FLAIR MR.
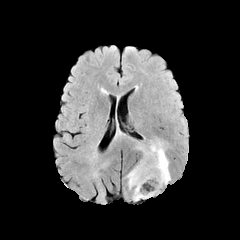
T1-weighted MR.
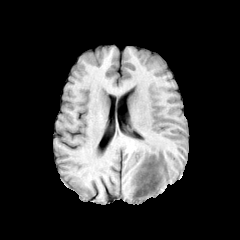
Post-contrast T1-weighted magnetic resonance.
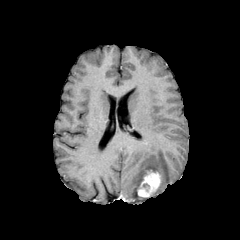
T2-weighted MRI.
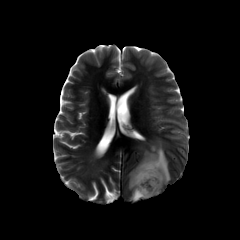
Head
The enhancing tumor appears at 137 169 161 197. The non-enhancing tumor core is located at 140 165 152 180. The edema is at 127 142 171 201.